Slice 38/59; CT image

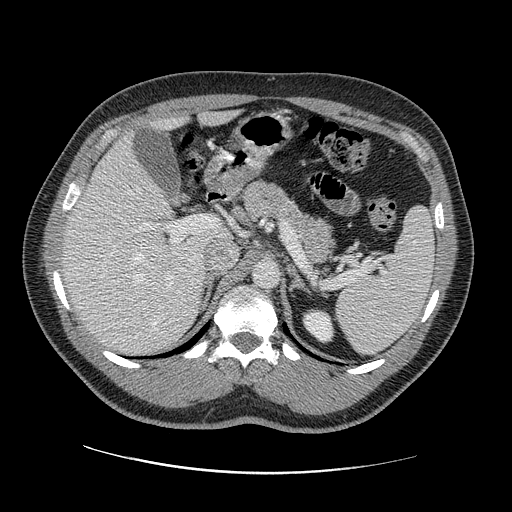

The pancreas appears at (241,178,337,270).